Image size 512x512 | CT scan slice | Slice 54 of 89

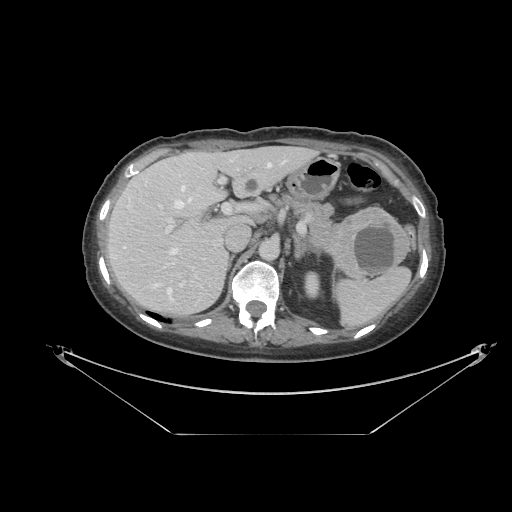

• pancreas: {"x1": 271, "y1": 192, "x2": 342, "y2": 254}
• pancreatic tumor: {"x1": 334, "y1": 207, "x2": 409, "y2": 277}